Slice 52 of 155 | Brain
FLAIR MRI.
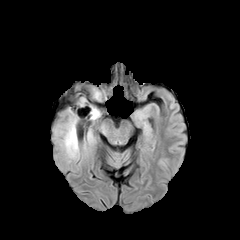
T1-weighted MR.
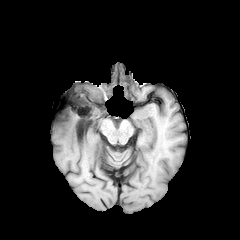
Post-contrast T1-weighted MR.
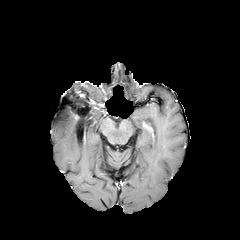
T2-weighted MRI.
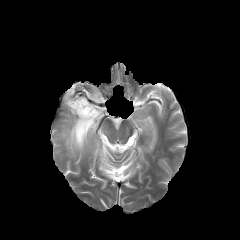
The edema is located at (53,104,101,162). The non-enhancing tumor core is bounded by (76,92,101,119).